CT

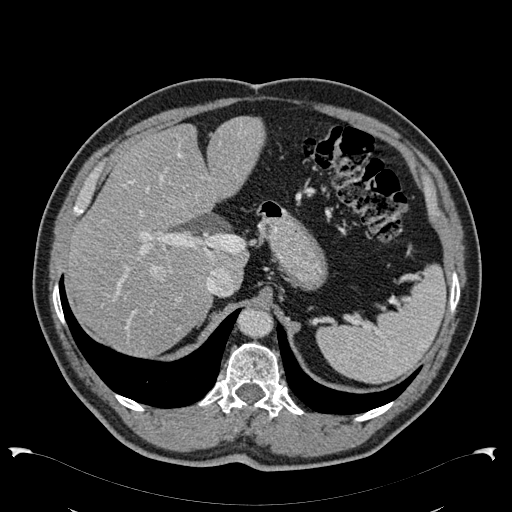
{"liver": ["(68,116,265,354)"]}